Field of view 472x472 mm. CT scan slice. 512x512 px. Liver. 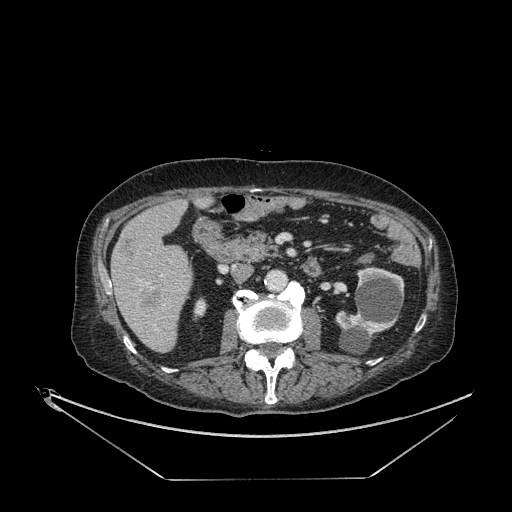

The liver is at 112 200 191 352. 5 kidney regions are bounded by 357 268 403 292, 194 300 205 315, 333 282 346 293, 321 282 330 290, 336 311 395 335. 2 focal liver lesion regions appear at 140 290 161 313, 120 238 136 257.